CT image | 512x512 px | Abdomen | Field of view 370 mm wide, 3.75 mm slice spacing | Slice 75 of 120 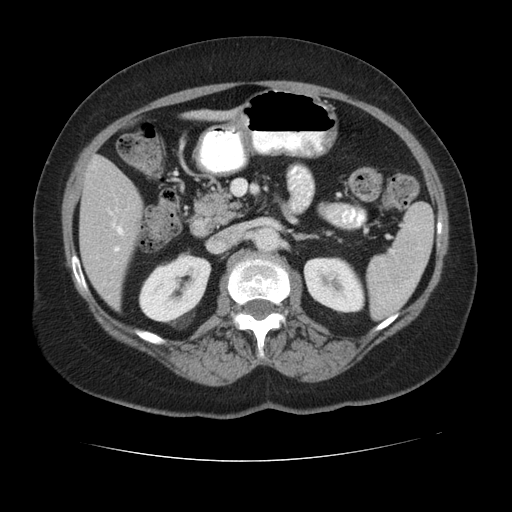 The pancreas appears at box(193, 188, 246, 223).